Image size 512x512. CT. Slice 104 of 161. 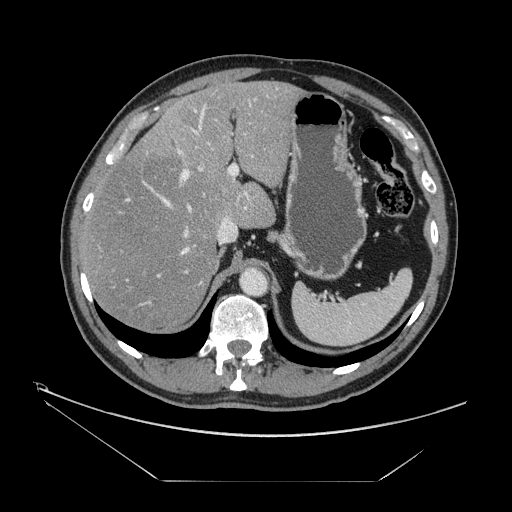

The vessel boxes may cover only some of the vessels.
hepatic_vessel:
  - bbox=[182, 249, 187, 252]
  - bbox=[188, 207, 190, 209]
  - bbox=[245, 193, 247, 195]
  - bbox=[184, 232, 187, 234]
  - bbox=[192, 129, 197, 132]
  - bbox=[200, 111, 202, 118]
  - bbox=[228, 165, 237, 175]
  - bbox=[178, 150, 181, 153]
  - bbox=[181, 170, 188, 179]
  - bbox=[199, 167, 201, 170]
  - bbox=[163, 199, 168, 204]